FLAIR MR image.
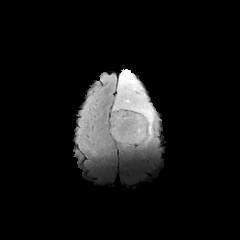
T1-weighted MR image.
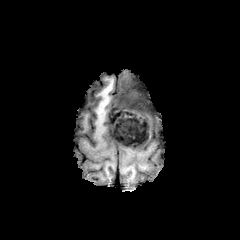
Post-contrast T1-weighted MR.
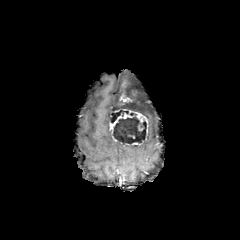
T2-weighted MRI.
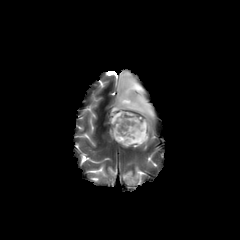
edema:
  - l=117, t=69, r=154, b=134
enhancing_tumor:
  - l=119, t=93, r=131, b=102
  - l=109, t=109, r=148, b=139
non-enhancing_tumor_core:
  - l=111, t=81, r=149, b=123
  - l=112, t=112, r=146, b=145